CT | Slice 133 of 689 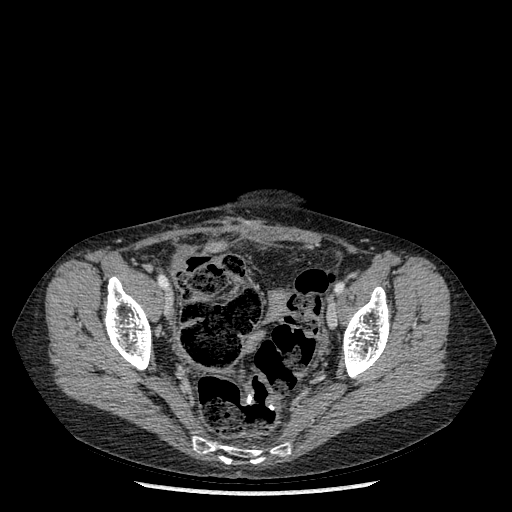

bone:
  - <bbox>343, 286, 389, 378</bbox>
  - <bbox>192, 436, 290, 464</bbox>
  - <bbox>104, 276, 151, 369</bbox>